Image width 335 mm | CT image | Slice 149/565 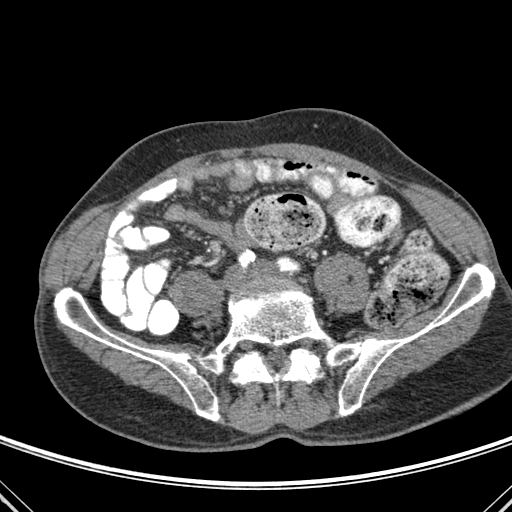

{"bone": ["rect(54, 263, 494, 420)", "rect(232, 349, 321, 384)"]}